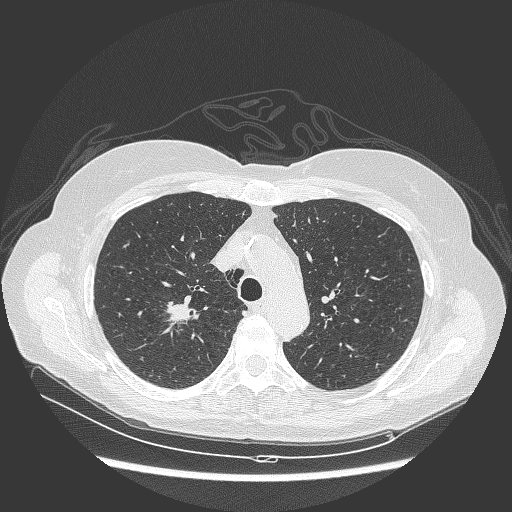

Lung | CT image

Lung tumor — (x1=165, y1=303, x2=191, y2=325).